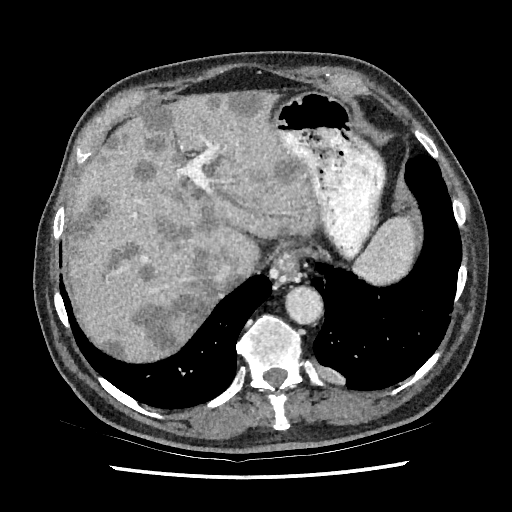

512x512; CT

<segmentation>
  <liver>bbox=[67, 92, 316, 359]</liver>
  <liver_lesion>bbox=[134, 248, 230, 352]; bbox=[69, 194, 113, 260]; bbox=[164, 186, 185, 207]; bbox=[106, 241, 140, 271]; bbox=[103, 135, 124, 156]; bbox=[256, 156, 303, 191]; bbox=[140, 267, 153, 280]; bbox=[226, 92, 263, 116]; bbox=[103, 335, 124, 357]; bbox=[134, 160, 159, 181]; bbox=[277, 226, 290, 235]; bbox=[144, 108, 175, 151]; bbox=[153, 206, 227, 248]</liver_lesion>
</segmentation>